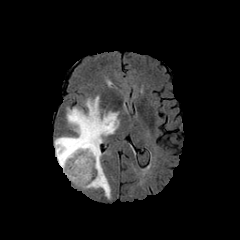
FLAIR MR image.
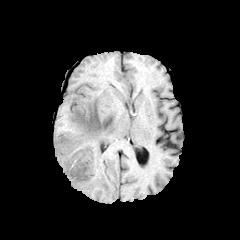
T1-weighted MR image.
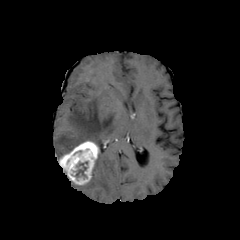
Same slice, post-contrast T1-weighted magnetic resonance.
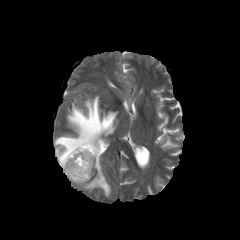
T2-weighted MRI of the same slice.
Brain
<segmentation>
  <enhancing_tumor>59 141 99 185</enhancing_tumor>
  <edema>79 151 112 198, 54 96 118 161</edema>
</segmentation>